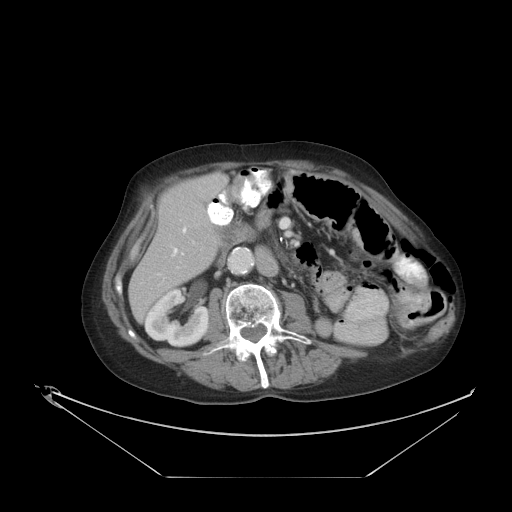

CT image, 512x512
colon tumor: (x1=226, y1=175, x2=244, y2=203)